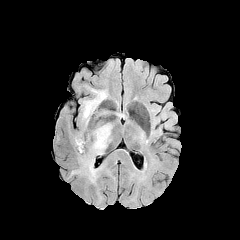
FLAIR MRI.
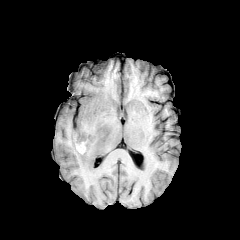
T1-weighted magnetic resonance of the same slice.
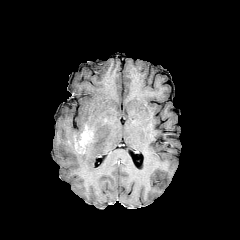
Same slice, post-contrast T1-weighted magnetic resonance.
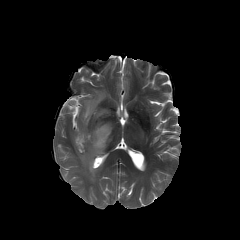
T2-weighted magnetic resonance.
Brain
3 edema regions appear at bbox(72, 123, 112, 182); bbox(80, 89, 110, 125); bbox(115, 111, 127, 118). The enhancing tumor is at bbox(73, 131, 92, 154).